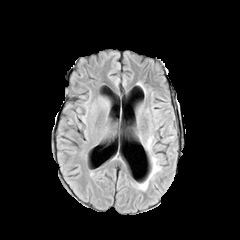
FLAIR magnetic resonance.
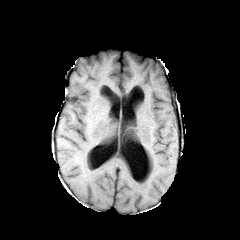
T1-weighted MR.
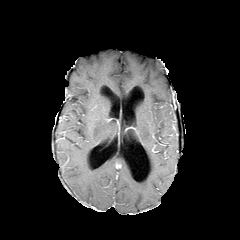
Post-contrast T1-weighted MR image of the same slice.
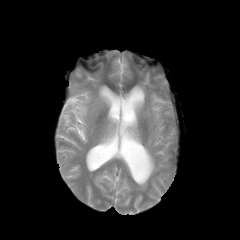
Same slice, T2-weighted MR image.
Head; 240x240 px
The edema is at [137, 136, 161, 190].